Slice index 80; Field of view 240x240 mm; 240x240 px; Head
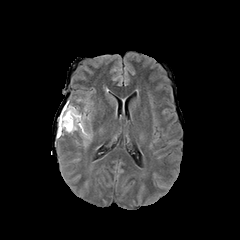
FLAIR MR.
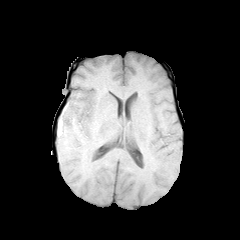
T1-weighted MRI.
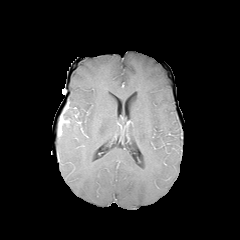
Same slice, post-contrast T1-weighted MRI.
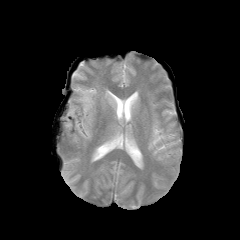
T2-weighted MRI of the same slice.
The non-enhancing tumor core appears at (x1=58, y1=115, x2=69, y2=134). The edema is at (x1=61, y1=97, x2=92, y2=145).